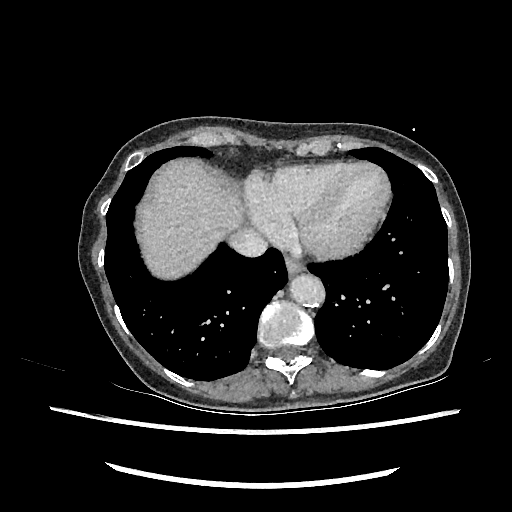

512x512 px; CT image

liver:
  - [x1=140, y1=163, x2=241, y2=277]